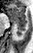
Magnetic resonance, 33x53, Hippocampus
posterior hippocampus: bbox(16, 23, 25, 35) | anterior hippocampus: bbox(9, 4, 26, 22)